Computed tomography; Liver; Image size 512x512; Slice index 118 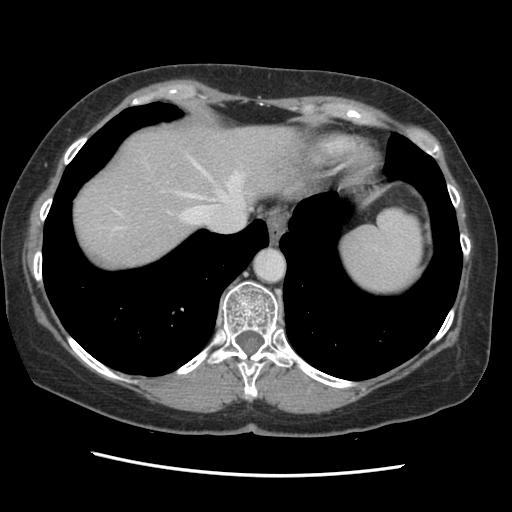

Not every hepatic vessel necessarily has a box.
Findings:
- hepatic vessel: l=180, t=205, r=214, b=223; l=217, t=172, r=243, b=207; l=168, t=211, r=170, b=213; l=188, t=156, r=212, b=180; l=114, t=210, r=121, b=214